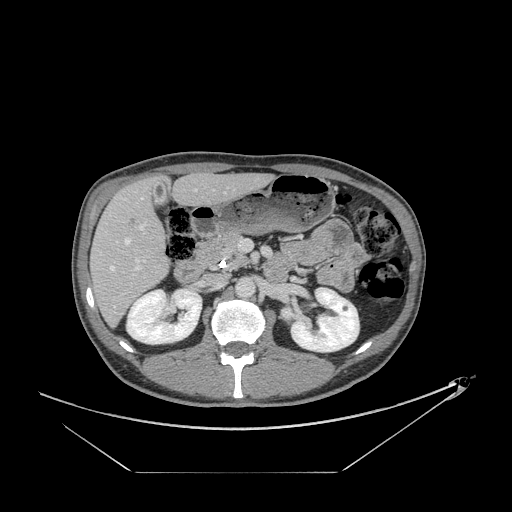 CT slice, 512x512 px
<segmentation>
  <pancreas>box(197, 236, 236, 260)</pancreas>
  <pancreatic_tumor>box(221, 238, 238, 256)</pancreatic_tumor>
</segmentation>